Field of view 424x424 mm. CT. Liver. 512x512 px. Slice 64 of 96.
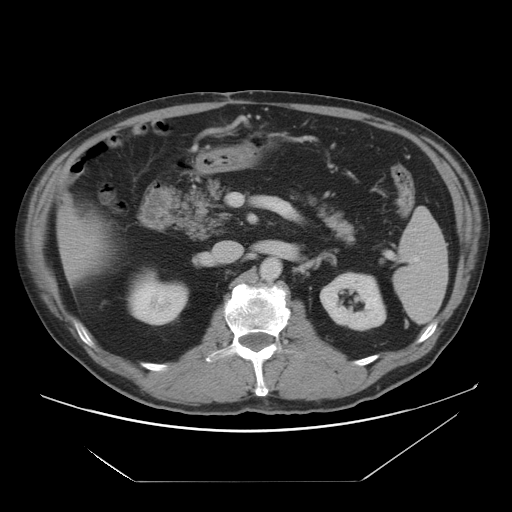 Annotated regions:
- kidney: [320, 274, 384, 328], [133, 282, 185, 323]
- liver: [59, 197, 107, 287]